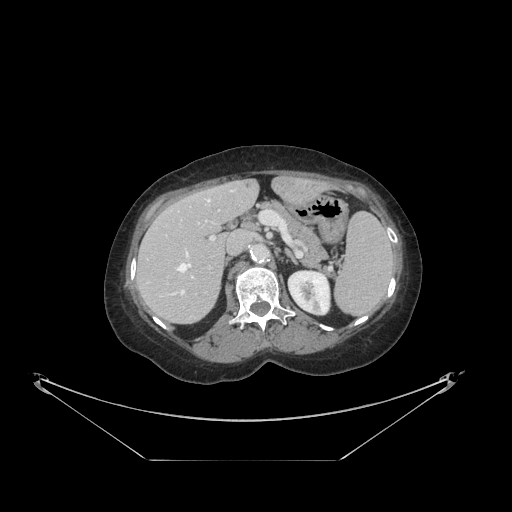

CT scan slice; Abdomen; 512x512

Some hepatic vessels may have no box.
hepatic vessel: [x1=177, y1=263, x2=190, y2=270], [x1=210, y1=236, x2=214, y2=239], [x1=218, y1=209, x2=219, y2=211], [x1=186, y1=250, x2=186, y2=253], [x1=207, y1=199, x2=210, y2=201], [x1=181, y1=290, x2=184, y2=294], [x1=231, y1=190, x2=233, y2=191], [x1=260, y1=210, x2=281, y2=230]